Slice 64/689; CT image
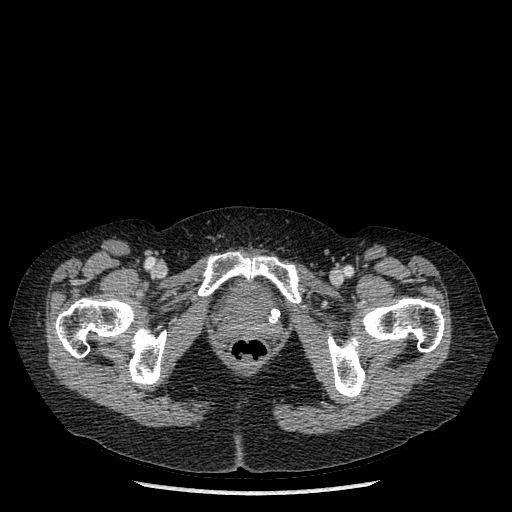 Bone — l=198, t=252, r=301, b=303; l=327, t=298, r=444, b=397; l=54, t=297, r=166, b=387.